FLAIR MR.
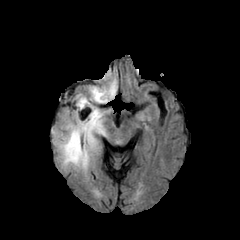
T1-weighted MRI.
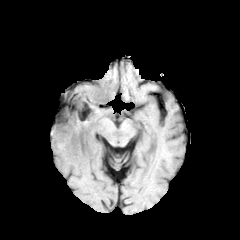
Post-contrast T1-weighted magnetic resonance.
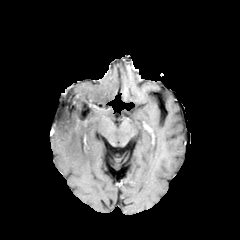
T2-weighted magnetic resonance.
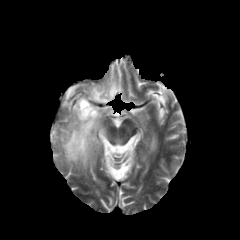
240x240; Head
edema:
  - bbox(51, 70, 117, 178)